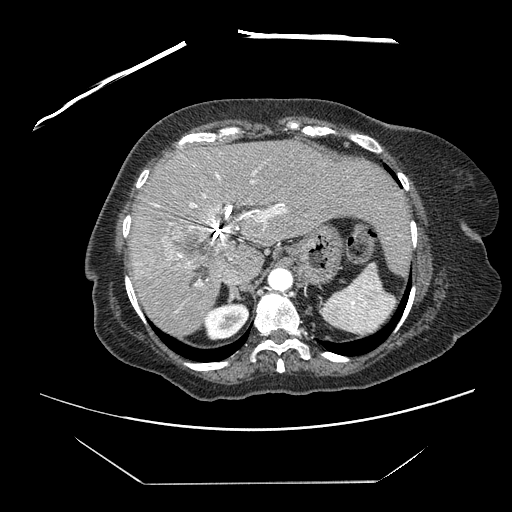 CT slice

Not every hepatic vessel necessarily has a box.
8 hepatic vessel regions appear at region(153, 204, 159, 206); region(196, 281, 201, 284); region(238, 203, 286, 225); region(203, 194, 205, 197); region(190, 202, 196, 207); region(217, 175, 218, 178); region(221, 228, 230, 244); region(263, 226, 264, 229). The liver tumor is at region(163, 223, 219, 268).